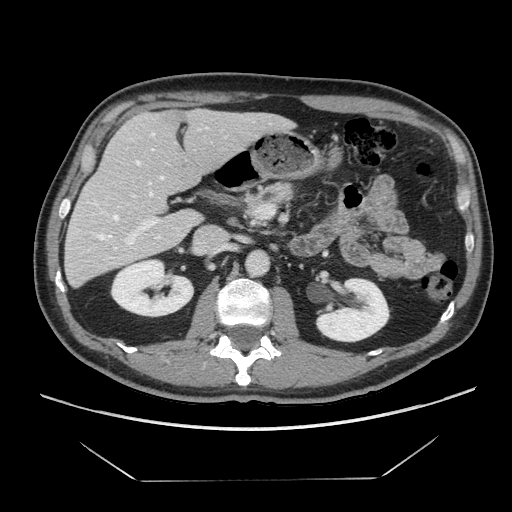
Abdomen; CT scan slice; 512x512 px

Pancreas: [250, 183, 294, 211].